Slice 27 of 35; MRI
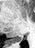

Segmented structures:
- posterior hippocampus: bbox(9, 35, 23, 42)